FLAIR magnetic resonance.
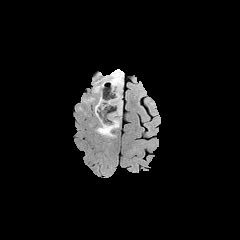
T1-weighted magnetic resonance.
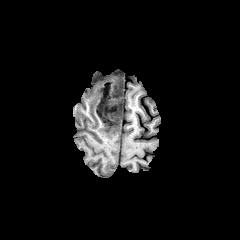
Post-contrast T1-weighted MR image.
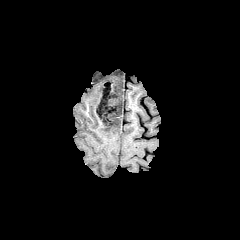
T2-weighted MR.
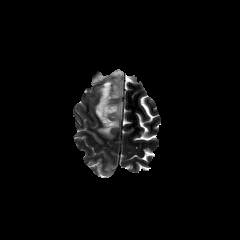
Head
2 non-enhancing tumor core regions are located at [98, 120, 112, 134], [97, 96, 111, 113]. 2 edema regions are bounded by [93, 74, 124, 128], [103, 110, 121, 137].